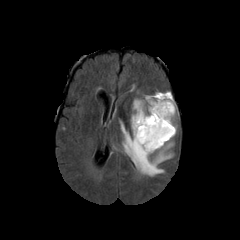
FLAIR MR.
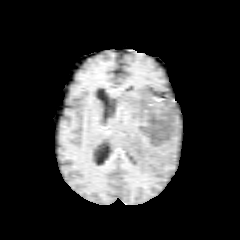
T1-weighted MRI of the same slice.
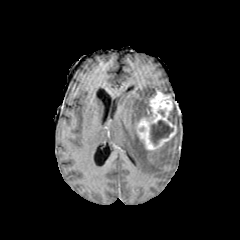
Same slice, post-contrast T1-weighted MR.
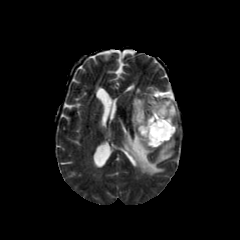
T2-weighted magnetic resonance.
Image size 240x240 | Brain
Edema — rect(121, 99, 173, 176).
Non-enhancing tumor core — rect(150, 120, 173, 145).
Enhancing tumor — rect(135, 92, 177, 150).